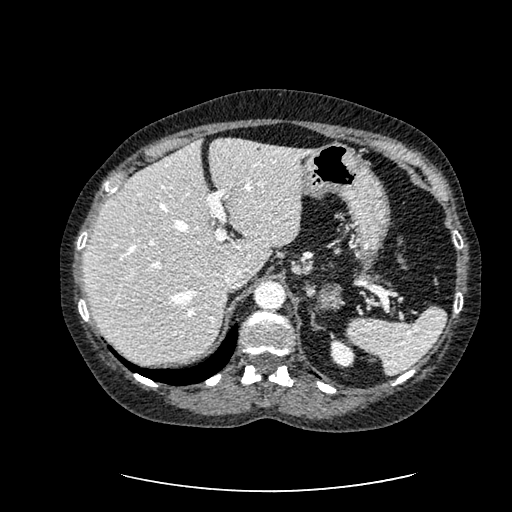

CT scan slice. liver: l=83, t=139, r=315, b=363 | kidney: l=331, t=341, r=353, b=365